CT scan slice; Slice 57 of 95

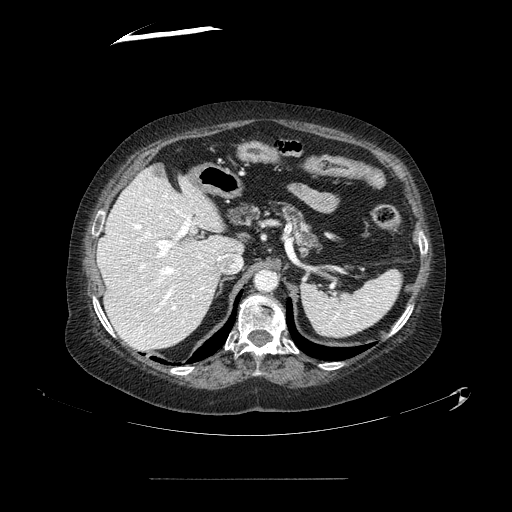
Pancreas at (226, 199, 320, 256).